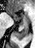 Medial temporal lobe. MR.
posterior_hippocampus:
  - rect(14, 22, 29, 40)
anterior_hippocampus:
  - rect(11, 13, 29, 21)